Slice index 62, CT, 512x512

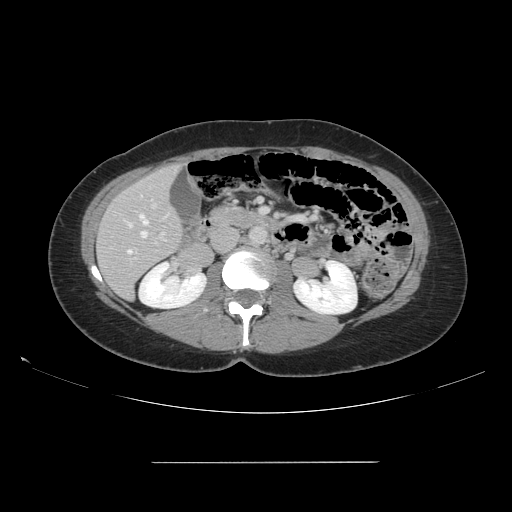
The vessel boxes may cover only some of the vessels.
Hepatic vessel = bbox=[141, 231, 146, 239]; bbox=[130, 257, 136, 261]; bbox=[124, 220, 131, 226]; bbox=[139, 214, 148, 224]; bbox=[165, 213, 168, 217]; bbox=[152, 201, 155, 206]; bbox=[127, 249, 136, 254]; bbox=[159, 232, 165, 240].